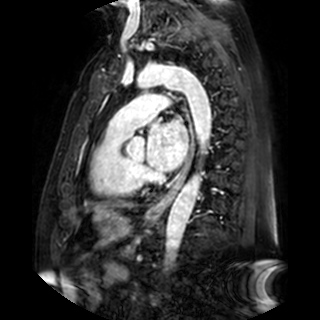

MR image, Cardiac
left atrium: bbox=[147, 119, 187, 170]